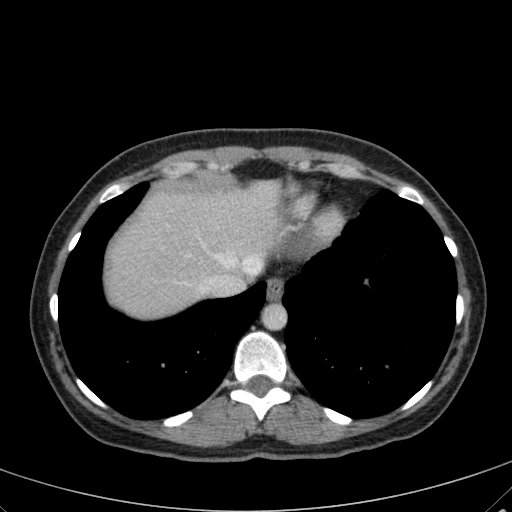
CT scan slice
liver: left=283, top=187, right=297, bottom=196; left=104, top=180, right=302, bottom=318